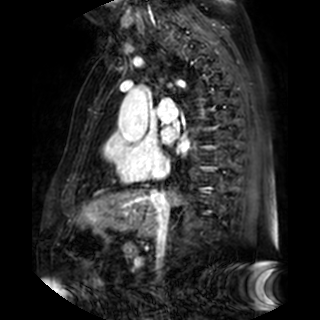 MRI; Image size 320x320
{"left_atrium": ["162:127:175:142", "176:141:189:152"]}